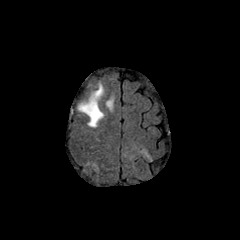
FLAIR MR image.
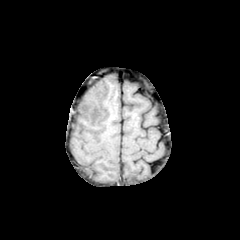
T1-weighted MRI.
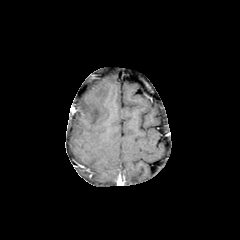
Same slice, post-contrast T1-weighted MRI.
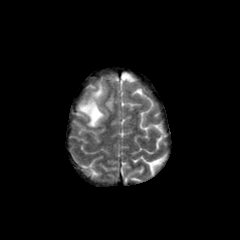
T2-weighted MR.
240x240.
Edema — 78, 83, 104, 127; 106, 96, 113, 111.